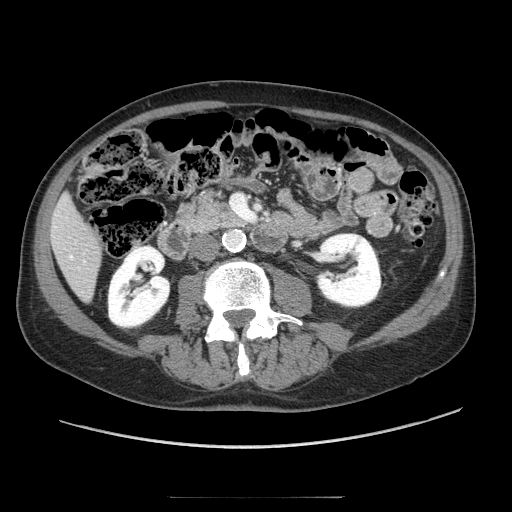 512x512 | CT image
<segmentation>
  <pancreas>194,193,245,233</pancreas>
</segmentation>